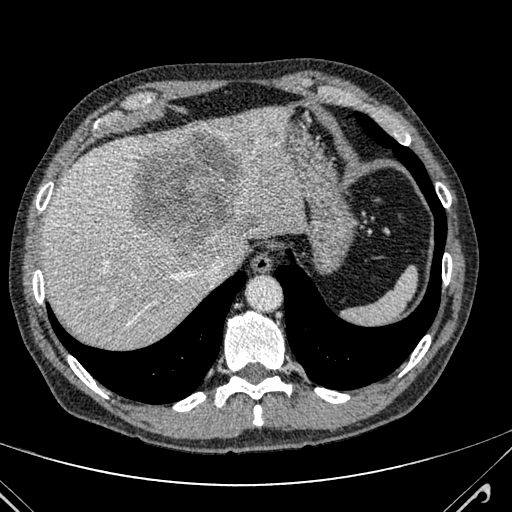

CT | Liver
hepatic lesion: <box>130,131,246,257</box>, <box>245,214,262,228</box>, <box>272,132,279,140</box> | liver: <box>43,108,304,346</box>